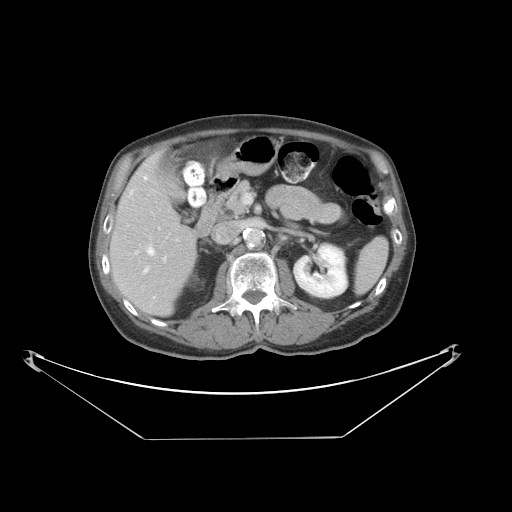
CT image, Liver

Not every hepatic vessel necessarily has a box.
Hepatic vessel: bounding box [217,234,223,241], [163,257,166,261], [128,190,133,197], [143,266,149,272], [152,296,155,298], [143,176,147,179], [147,245,154,255].